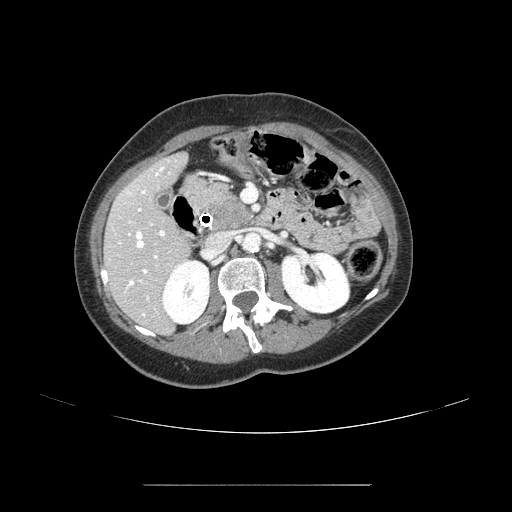

CT image

Pancreas at (183, 176, 254, 235).
Pancreatic tumor at (206, 198, 249, 229).